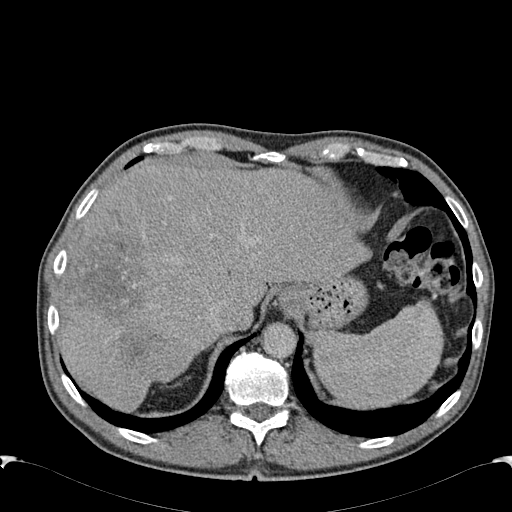

CT scan slice

The liver is at (x1=57, y1=163, x2=365, y2=407). 2 focal liver lesion regions appear at (x1=117, y1=330, x2=161, y2=373), (x1=61, y1=228, x2=145, y2=321).